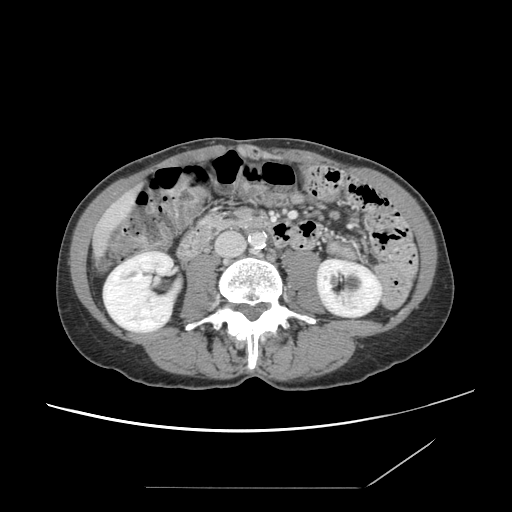
CT image; 512x512
pancreas:
  - x1=196, y1=210, x2=258, y2=239